Image width 240 mm | 240x240 px
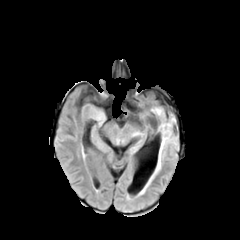
FLAIR MR.
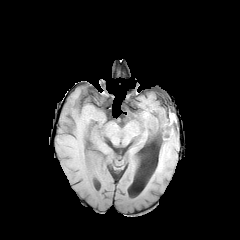
T1-weighted magnetic resonance.
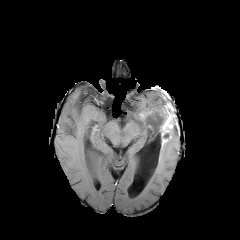
Post-contrast T1-weighted magnetic resonance of the same slice.
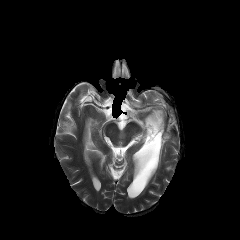
Same slice, T2-weighted MRI.
The enhancing tumor is bounded by rect(160, 118, 173, 136). 2 edema regions are bounded by rect(151, 107, 167, 121); rect(158, 143, 165, 164). The non-enhancing tumor core is at rect(155, 112, 165, 142).